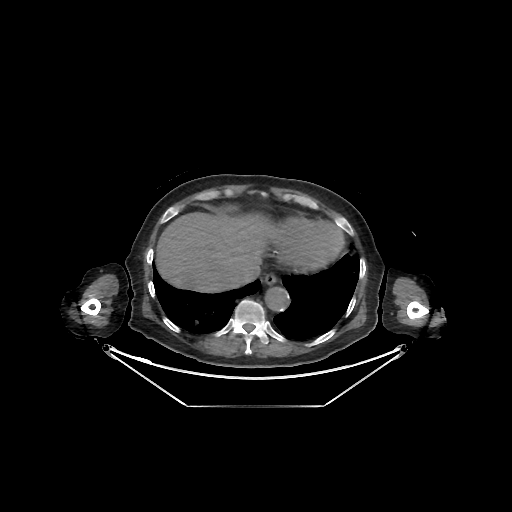

CT. Abdomen.

{
  "bone": [
    "[161,208,176,222]",
    "[310,330,334,345]",
    "[273,331,284,341]",
    "[163,318,179,331]",
    "[216,300,268,352]",
    "[147,249,152,263]",
    "[407,301,428,319]",
    "[346,299,355,316]",
    "[360,259,365,277]",
    "[148,281,154,296]",
    "[81,298,100,315]"
  ],
  "lung": [
    "[152,260,262,335]",
    "[273,243,359,341]"
  ],
  "liver": [
    "[156,213,267,292]"
  ]
}